FLAIR magnetic resonance.
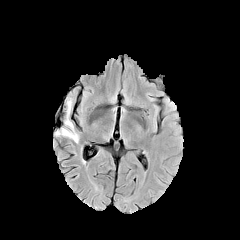
T1-weighted MR image.
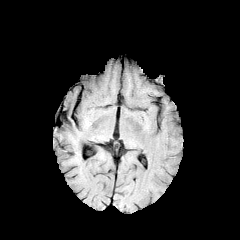
Post-contrast T1-weighted MRI.
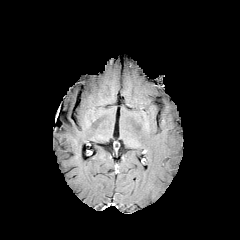
T2-weighted MR image.
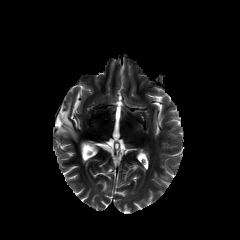
240x240.
{"edema": ["[x1=56, y1=97, x2=78, y2=141]"]}